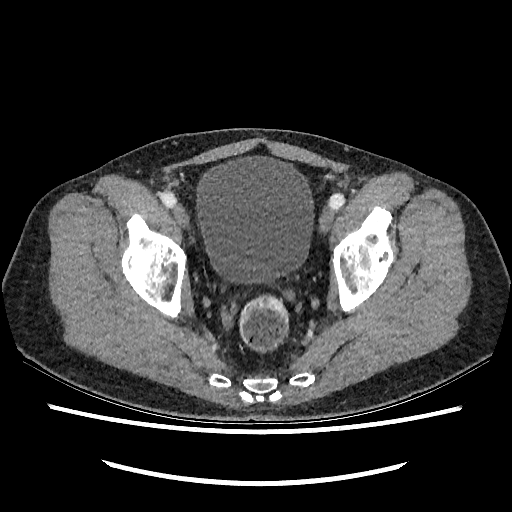
Pelvis | CT

{
  "urinary_bladder": [
    "<box>196,155,314,284</box>"
  ]
}